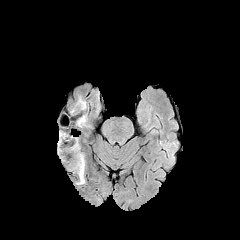
FLAIR magnetic resonance.
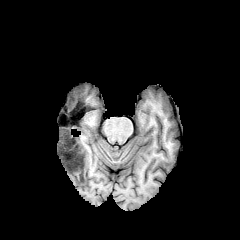
T1-weighted MR image.
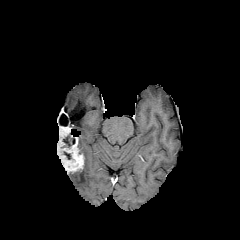
Same slice, post-contrast T1-weighted MR image.
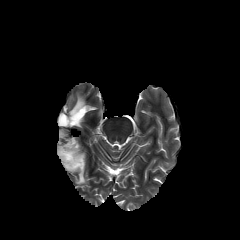
T2-weighted MR image.
240x240 px, Brain
<segmentation>
  <edema>[x1=72, y1=166, x2=86, y2=184], [x1=70, y1=96, x2=88, y2=109], [x1=75, y1=115, x2=85, y2=127]</edema>
  <enhancing_tumor>[x1=57, y1=126, x2=84, y2=171]</enhancing_tumor>
  <non-enhancing_tumor_core>[x1=70, y1=101, x2=85, y2=115], [x1=62, y1=135, x2=75, y2=146]</non-enhancing_tumor_core>
</segmentation>